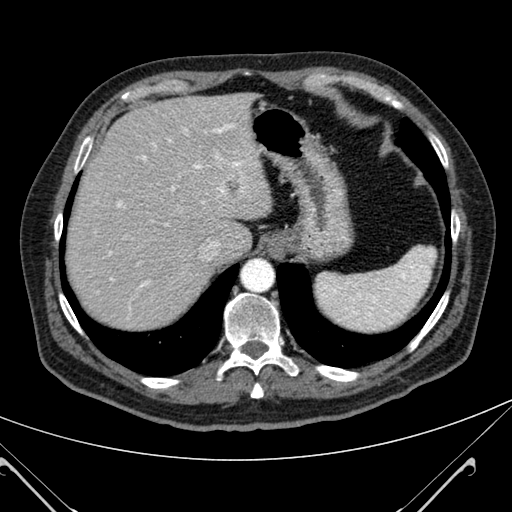

Image size 512x512, Computed tomography
<segmentation>
  <hepatic_lesion>bbox=[226, 180, 240, 192]</hepatic_lesion>
  <liver>bbox=[66, 90, 272, 330]</liver>
</segmentation>